FLAIR magnetic resonance.
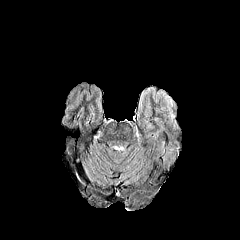
T1-weighted MR image.
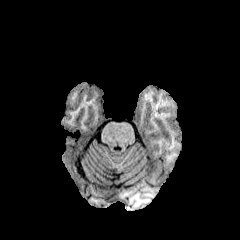
Post-contrast T1-weighted MR image.
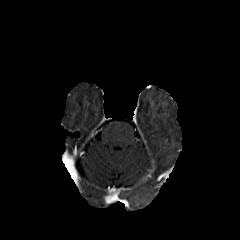
T2-weighted MR.
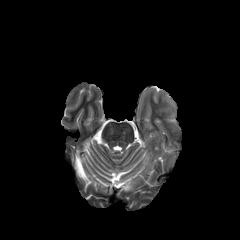
240x240 px
edema: 157:141:179:157